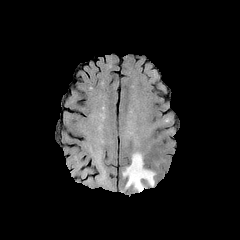
FLAIR MRI.
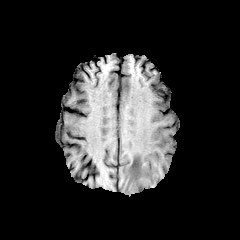
T1-weighted MRI of the same slice.
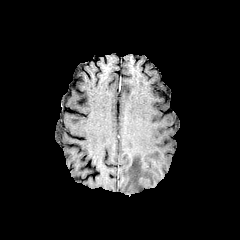
Post-contrast T1-weighted magnetic resonance.
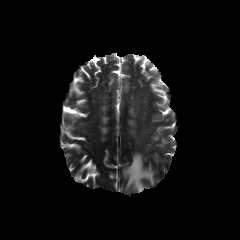
T2-weighted MR image of the same slice.
Head
{"edema": ["bbox(123, 153, 154, 192)"]}